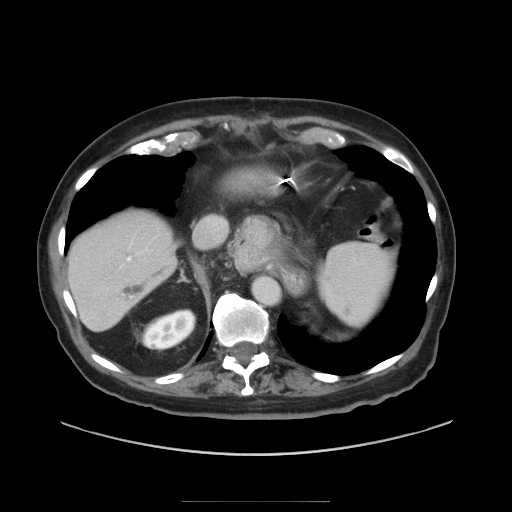
Abdomen. CT scan slice. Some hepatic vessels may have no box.
Hepatic vessel: region(128, 257, 131, 260).